Computed tomography 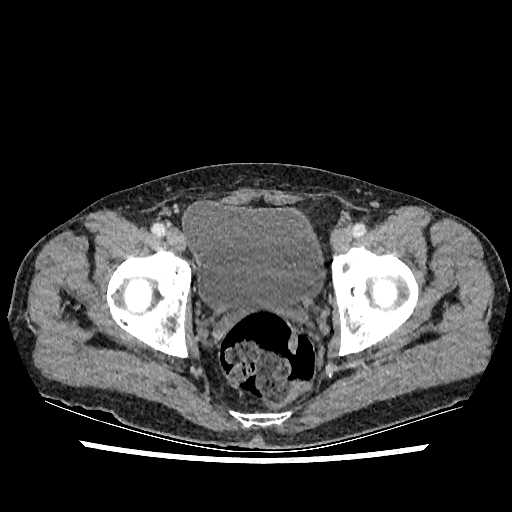 The urinary bladder lies within bbox(183, 200, 325, 331).